Head
FLAIR MRI.
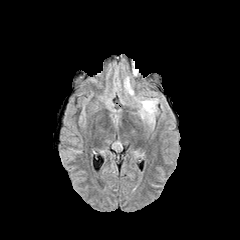
T1-weighted MR image.
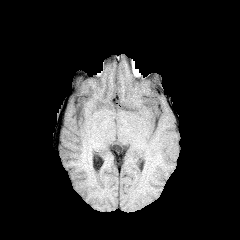
Post-contrast T1-weighted MR.
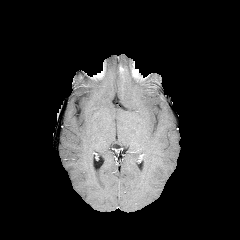
T2-weighted MR.
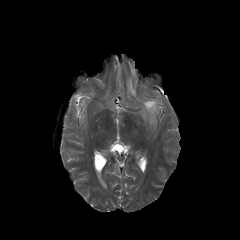
Segmented structures:
* edema: 126:80:157:123